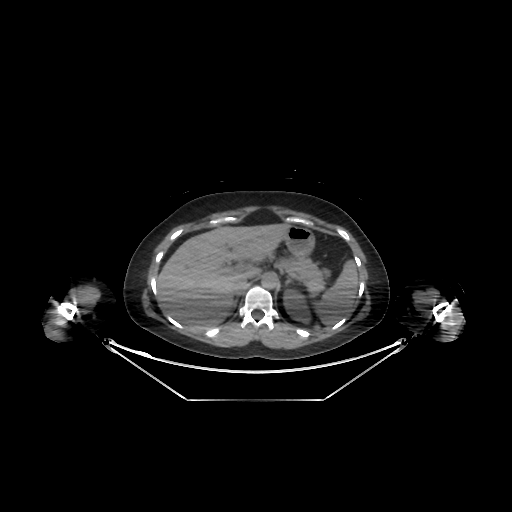

CT image; 512x512 px
kidney: (x1=283, y1=289, x2=310, y2=321) | liver: (x1=155, y1=224, x2=289, y2=337)